Image width 240 mm. Slice index 72. Brain.
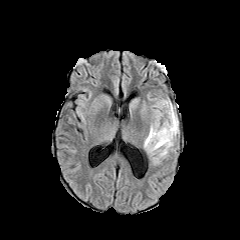
FLAIR magnetic resonance.
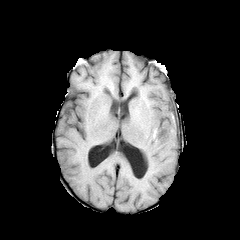
T1-weighted MR image.
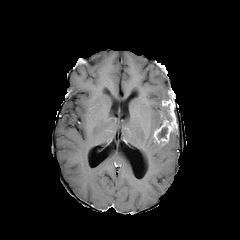
Same slice, post-contrast T1-weighted MRI.
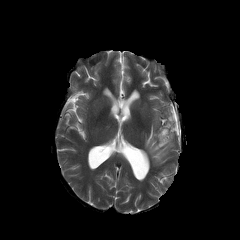
Same slice, T2-weighted MR.
enhancing tumor: rect(160, 101, 177, 141) | edema: rect(144, 96, 179, 163) | non-enhancing tumor core: rect(156, 126, 167, 141)